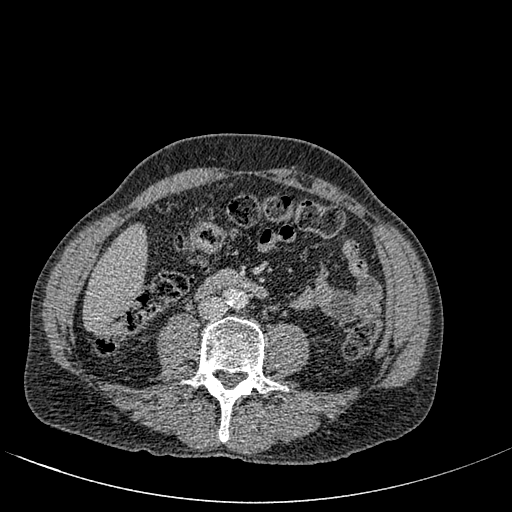 Computed tomography. liver:
  - (85, 228, 144, 327)